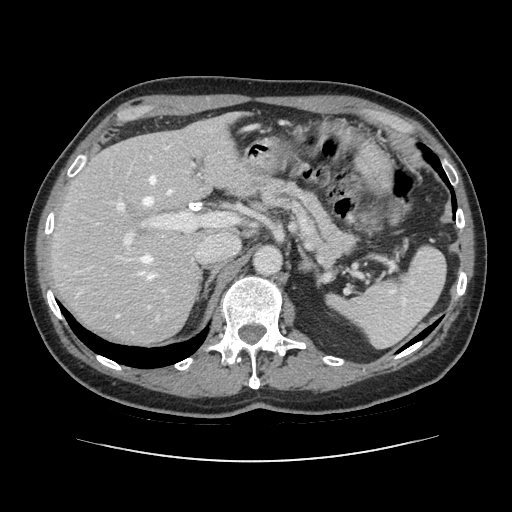
512x512 px; CT slice
<segmentation>
  <pancreas>x1=262 y1=180 x2=355 y2=263</pancreas>
</segmentation>